Liver; 512x512 px; CT image

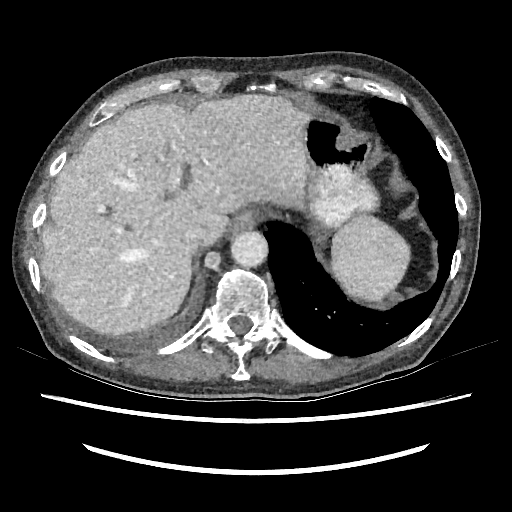
The liver is located at 41 94 309 333.